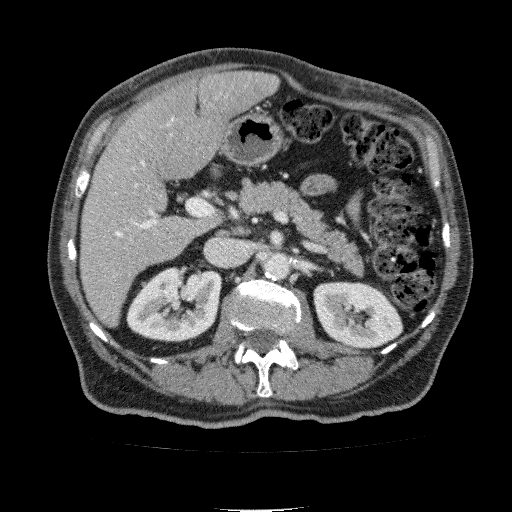
Liver. 512x512 px. CT scan slice.

liver: l=82, t=71, r=279, b=326 | kidney: l=314, t=283, r=401, b=347; l=128, t=268, r=220, b=340